CT image
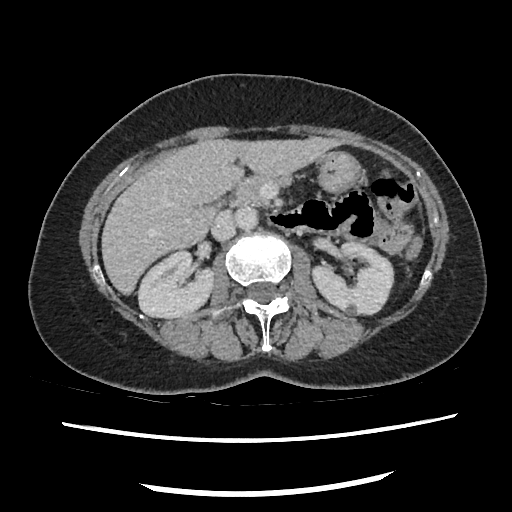 pancreas:
  - x1=233, y1=174, x2=292, y2=205